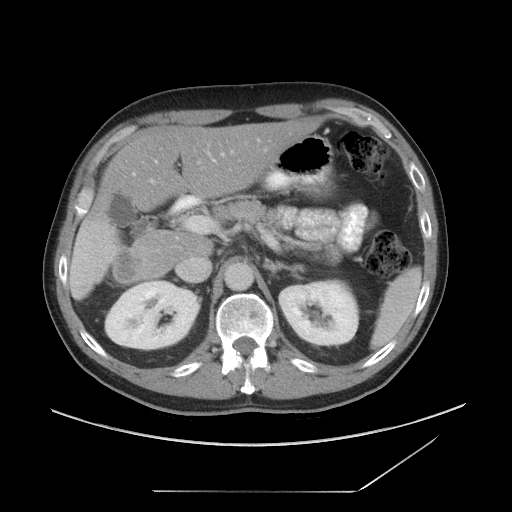 Abdomen, CT
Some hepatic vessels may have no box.
<segmentation>
  <liver_tumor><bbox>113, 248, 142, 284</bbox></liver_tumor>
</segmentation>